Field of view 240 mm wide, 1.00 mm slice spacing
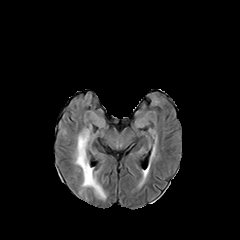
FLAIR magnetic resonance.
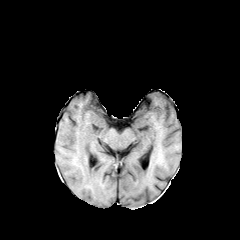
T1-weighted MR image of the same slice.
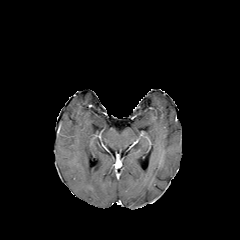
Post-contrast T1-weighted MRI.
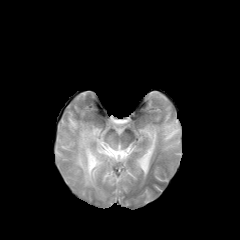
T2-weighted MR.
edema:
  - left=75, top=129, right=106, bottom=199